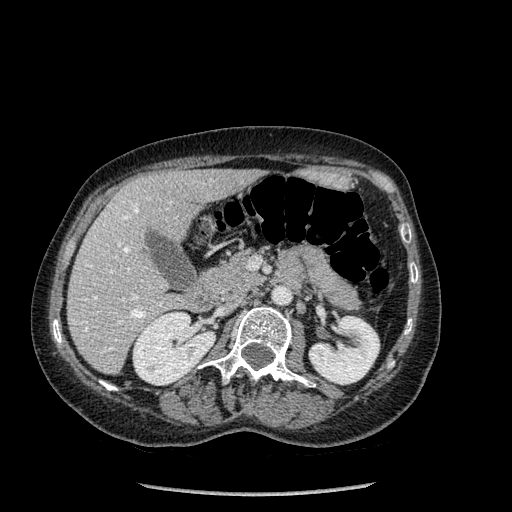
CT
Annotated regions:
- liver: [x1=67, y1=169, x2=262, y2=374]
- bone: [x1=52, y1=319, x2=61, y2=344], [x1=409, y1=263, x2=418, y2=283], [x1=404, y1=318, x2=412, y2=334], [x1=198, y1=307, x2=315, y2=386], [x1=400, y1=225, x2=411, y2=242], [x1=99, y1=380, x2=117, y2=390]
- kidney: [x1=133, y1=312, x2=214, y2=385], [x1=309, y1=316, x2=379, y2=384]